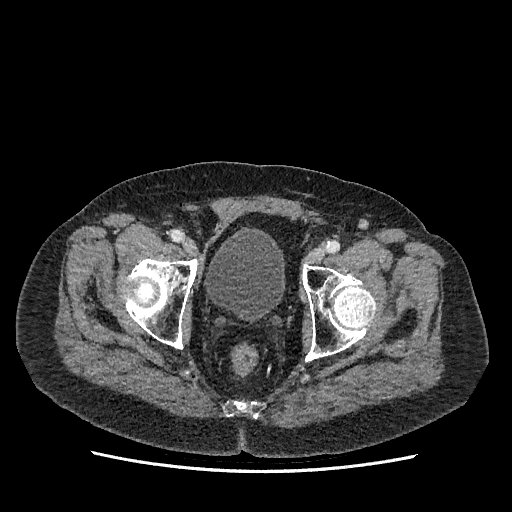
512x512; CT scan slice

The urinary bladder appears at <box>205,231,284,320</box>.